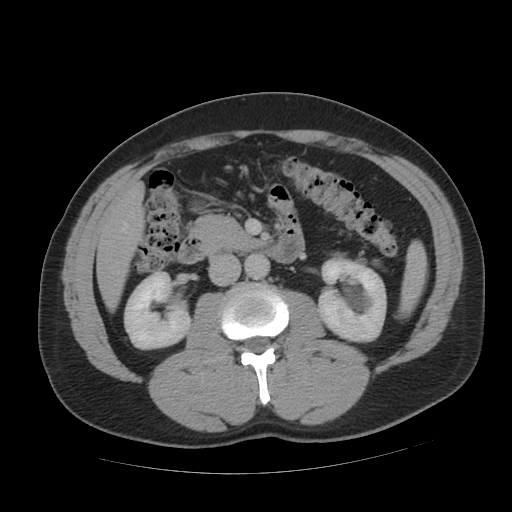 CT image; Abdomen

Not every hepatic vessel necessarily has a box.
• hepatic vessel: [122,223,126,230]